Brain, Field of view 240x240 mm
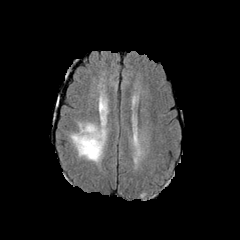
FLAIR MRI.
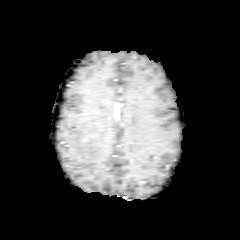
T1-weighted MR image.
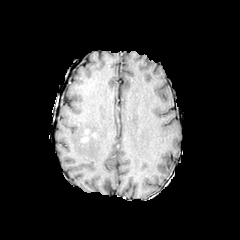
Post-contrast T1-weighted MR.
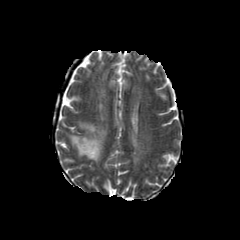
T2-weighted MR image.
edema: [x1=70, y1=123, x2=105, y2=161] | enhancing tumor: [x1=80, y1=136, x2=89, y2=144]